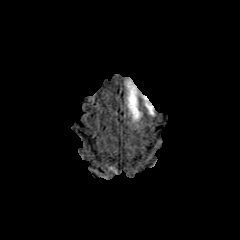
FLAIR magnetic resonance.
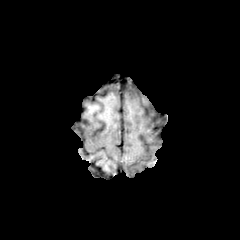
T1-weighted MR image.
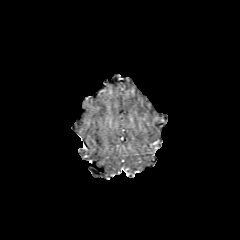
Post-contrast T1-weighted MRI of the same slice.
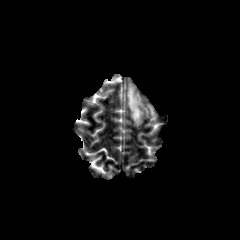
Same slice, T2-weighted MRI.
Brain.
Edema: bounding box 127 81 140 119.